Head. Slice index 121. Field of view 240x240 mm.
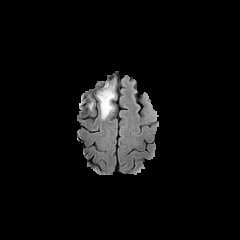
FLAIR magnetic resonance.
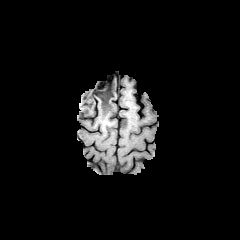
T1-weighted MR.
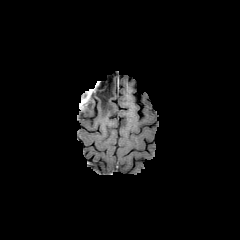
Post-contrast T1-weighted MRI.
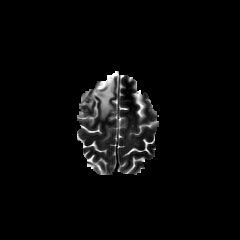
T2-weighted MRI.
non-enhancing tumor core: (x1=92, y1=84, x2=114, y2=117) | edema: (x1=92, y1=92, x2=101, y2=115), (x1=97, y1=80, x2=113, y2=90), (x1=100, y1=104, x2=110, y2=111)